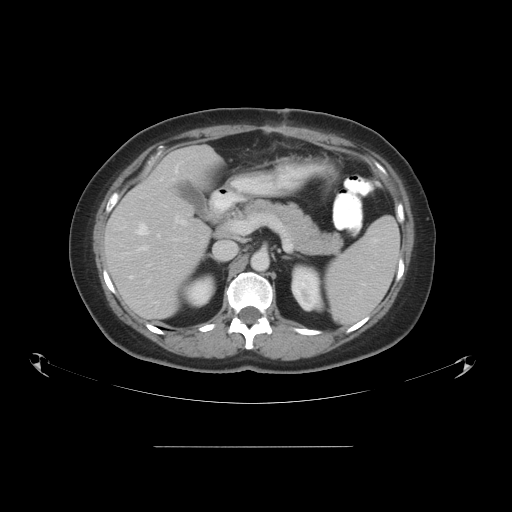

CT slice; Image size 512x512

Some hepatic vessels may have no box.
Findings:
- hepatic vessel: bbox(233, 222, 249, 232); bbox(129, 275, 133, 278); bbox(137, 223, 148, 233); bbox(171, 237, 188, 241); bbox(137, 245, 148, 250); bbox(147, 279, 149, 282); bbox(158, 234, 159, 236); bbox(148, 264, 150, 265); bbox(160, 177, 162, 180); bbox(175, 163, 179, 173); bbox(171, 178, 174, 180); bbox(175, 215, 186, 224); bbox(125, 252, 128, 253)